FLAIR MR.
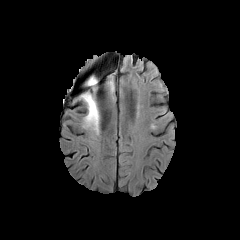
T1-weighted MR.
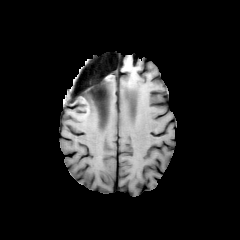
Post-contrast T1-weighted MR image.
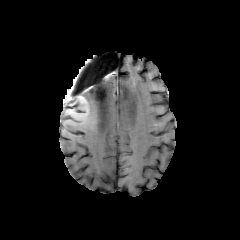
T2-weighted MRI.
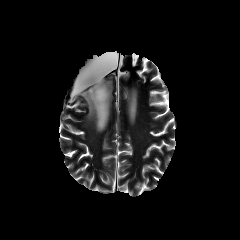
The edema appears at <box>83,75,114,134</box>.